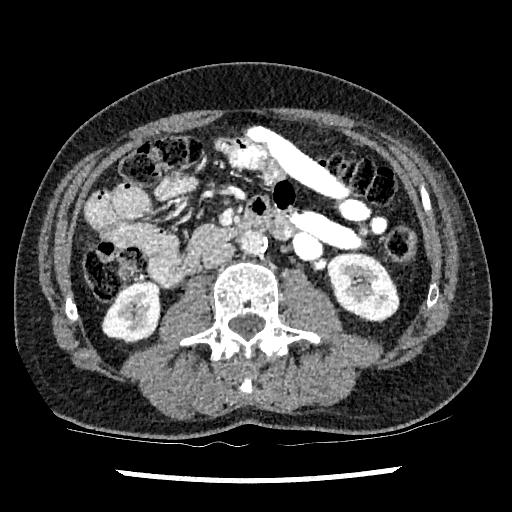
Abdomen, 512x512, CT image

2 kidney regions are located at 328, 255, 398, 319; 104, 283, 159, 340.